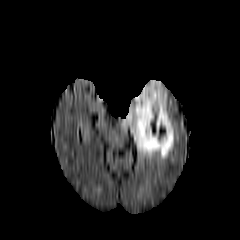
FLAIR magnetic resonance.
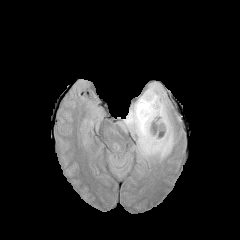
Same slice, T1-weighted MRI.
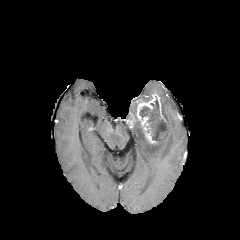
Post-contrast T1-weighted MR.
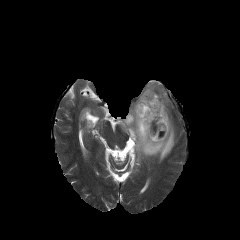
T2-weighted MRI of the same slice.
2 edema regions are located at 129 102 137 114, 120 82 174 159. 2 enhancing tumor regions are bounded by 136 92 163 143, 123 112 135 127. The non-enhancing tumor core appears at 139 106 150 119.